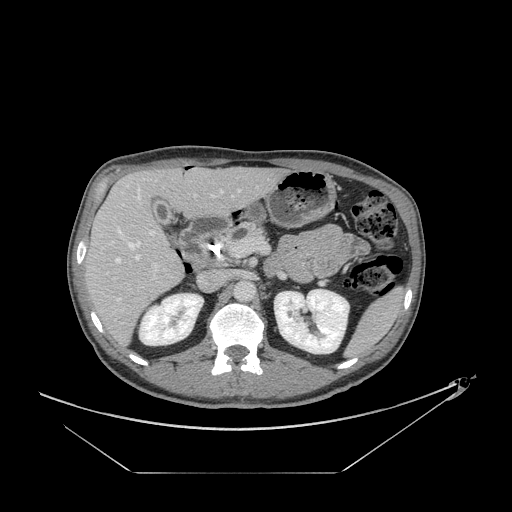
CT scan slice
The pancreas is located at left=226, top=223, right=263, bottom=245.